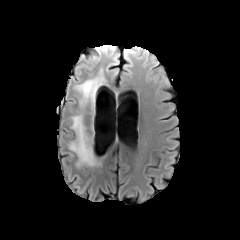
FLAIR MR image.
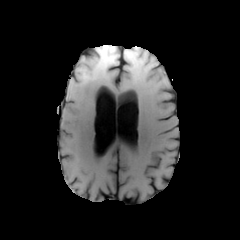
T1-weighted MR image of the same slice.
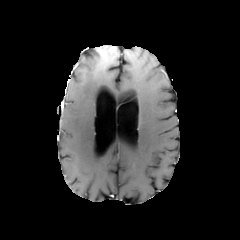
Post-contrast T1-weighted MR.
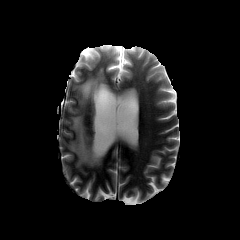
T2-weighted MR of the same slice.
Findings:
- non-enhancing tumor core: {"x1": 93, "y1": 52, "x2": 105, "y2": 63}
- enhancing tumor: {"x1": 96, "y1": 47, "x2": 117, "y2": 64}
- edema: {"x1": 74, "y1": 57, "x2": 107, "y2": 115}, {"x1": 106, "y1": 67, "x2": 118, "y2": 77}, {"x1": 70, "y1": 112, "x2": 98, "y2": 167}, {"x1": 123, "y1": 48, "x2": 142, "y2": 75}, {"x1": 76, "y1": 52, "x2": 95, "y2": 75}